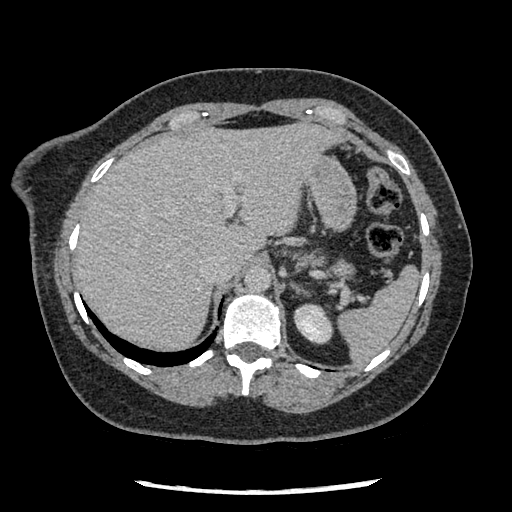

CT | Abdomen
{"pancreas": ["x1=297, y1=251, x2=345, y2=274"], "pancreatic_tumor": ["x1=333, y1=260, x2=354, y2=276"]}